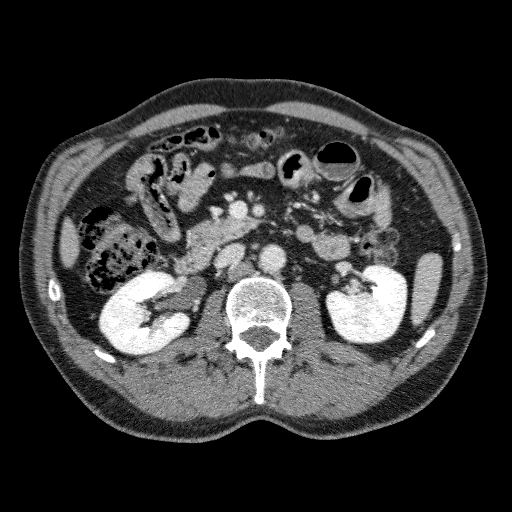 Abdomen, CT image
Liver: bounding box left=61, top=218, right=78, bottom=266.
Kidney: bounding box left=100, top=272, right=188, bottom=353; left=327, top=266, right=406, bottom=342.